FLAIR magnetic resonance.
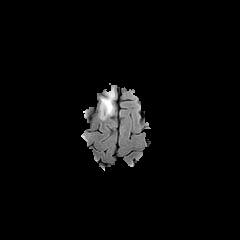
T1-weighted MRI.
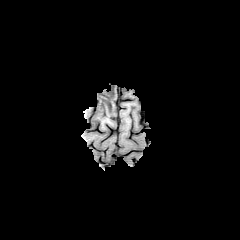
Post-contrast T1-weighted MRI.
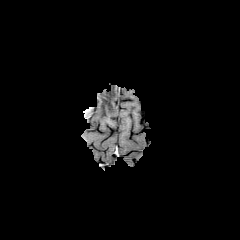
T2-weighted MR.
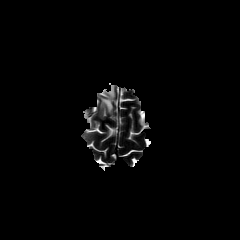
240x240
Edema at l=101, t=87, r=113, b=101; l=100, t=109, r=107, b=119.
Non-enhancing tumor core at l=100, t=92, r=115, b=115.